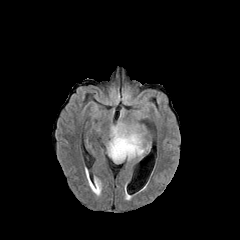
FLAIR magnetic resonance.
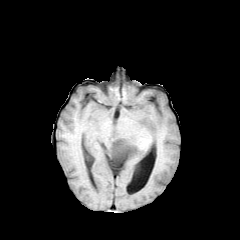
Same slice, T1-weighted MR image.
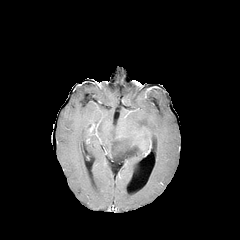
Same slice, post-contrast T1-weighted magnetic resonance.
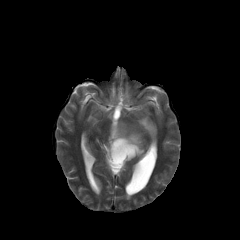
T2-weighted MR image.
240x240 px
<segmentation>
  <non-enhancing_tumor_core>111, 140, 137, 160</non-enhancing_tumor_core>
  <edema>105, 108, 151, 164; 122, 87, 131, 105; 109, 90, 120, 105</edema>
</segmentation>